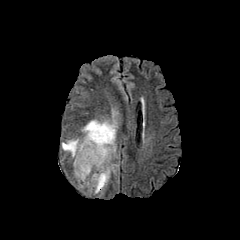
FLAIR MR.
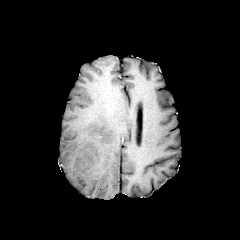
Same slice, T1-weighted MRI.
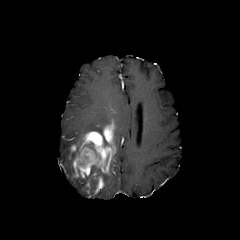
Same slice, post-contrast T1-weighted magnetic resonance.
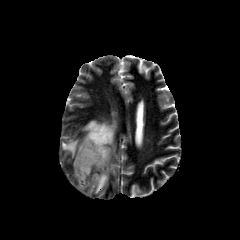
T2-weighted MR image.
Annotated regions:
* enhancing tumor: 95, 177, 103, 193; 73, 122, 115, 177
* edema: 112, 118, 117, 148; 61, 138, 82, 158; 99, 174, 110, 193; 81, 119, 111, 133
* non-enhancing tumor core: 76, 165, 105, 188; 83, 142, 95, 151